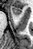
MRI slice
The anterior hippocampus appears at box=[12, 6, 21, 15].